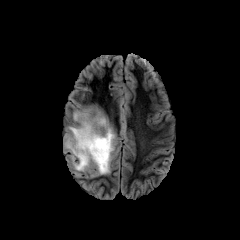
FLAIR MR.
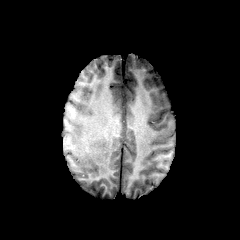
T1-weighted MR.
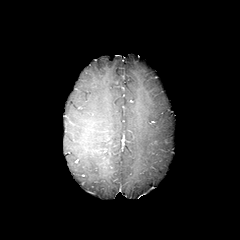
Post-contrast T1-weighted MR image.
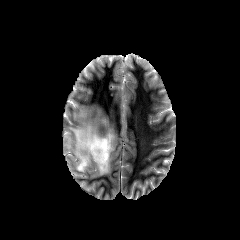
T2-weighted MR of the same slice.
Edema at [66,113,115,175].